CT image, 512x512 px
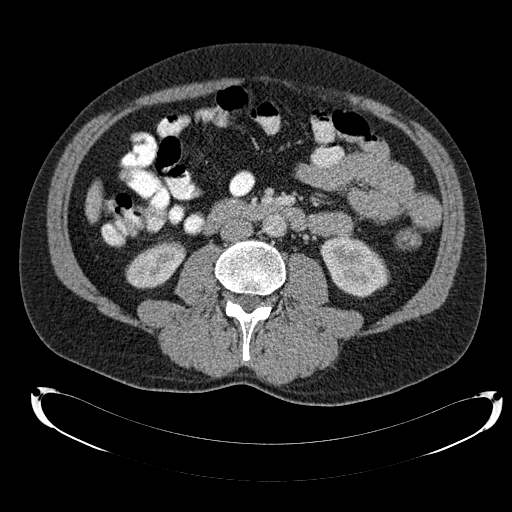 {"liver": ["left=87, top=186, right=100, bottom=220"], "kidney": ["left=321, top=234, right=386, bottom=296", "left=127, top=244, right=183, bottom=287"]}